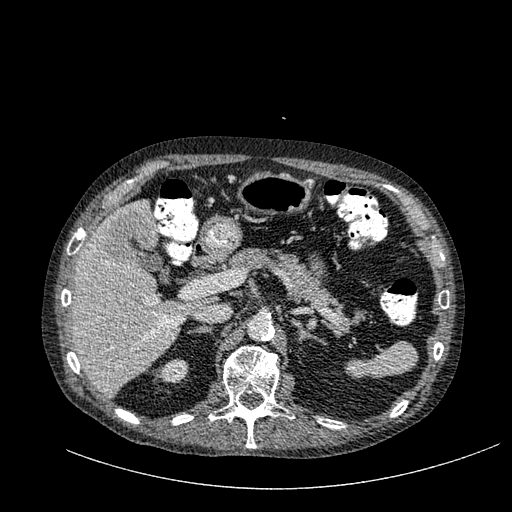 CT scan slice, Liver
<segmentation>
  <liver>region(72, 201, 214, 394)</liver>
  <hepatic_lesion>region(105, 212, 153, 266)</hepatic_lesion>
  <kidney>region(156, 358, 188, 382)</kidney>
</segmentation>